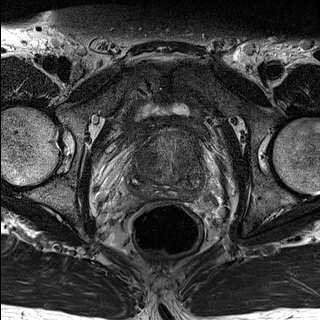
T2-weighted MR image.
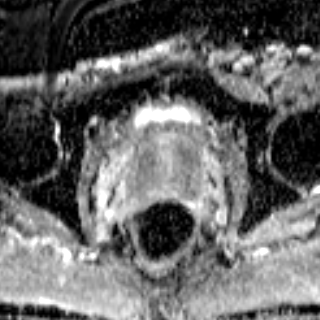
ADC magnetic resonance.
Prostate peripheral zone: [x1=125, y1=155, x2=207, y2=197].
Prostate transition zone: [x1=134, y1=132, x2=205, y2=185].